FLAIR magnetic resonance.
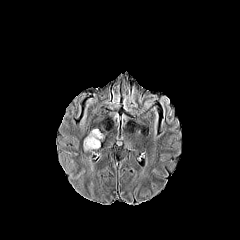
T1-weighted MRI.
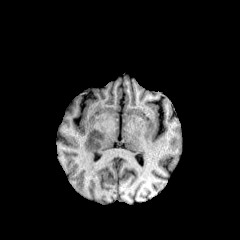
Post-contrast T1-weighted MR.
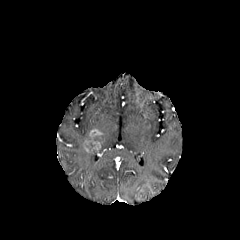
T2-weighted MR image.
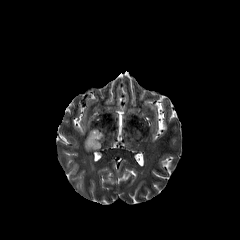
• enhancing tumor: box(83, 128, 102, 153)
• non-enhancing tumor core: box(94, 134, 103, 142)